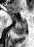

34x47 | Magnetic resonance
Anterior hippocampus: bounding box bbox=[10, 14, 14, 17].
Posterior hippocampus: bounding box bbox=[13, 22, 26, 35].